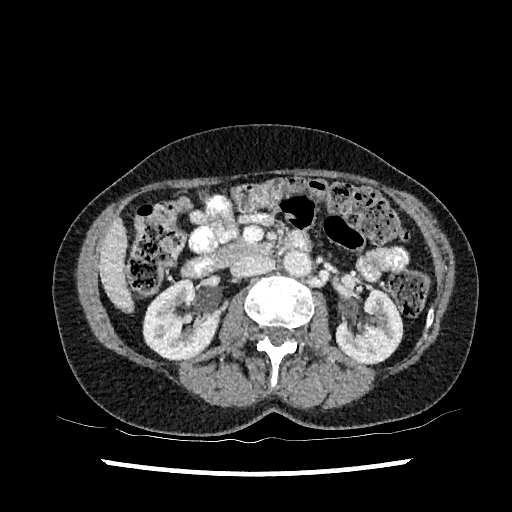

Liver, CT scan slice
Segmented structures:
• kidney: box(336, 290, 402, 362); box(144, 280, 217, 359)
• liver: box(99, 219, 133, 311)